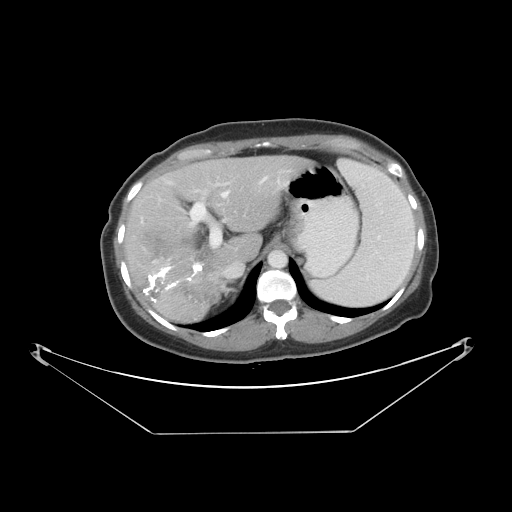 CT image; Liver
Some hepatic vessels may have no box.
hepatic_vessel:
  - [204,191,205,193]
  - [223,183,227,184]
  - [189,200,206,225]
  - [210,225,220,244]
  - [221,191,228,197]
  - [216,184,220,184]
  - [254,168,274,193]
liver_tumor:
  - [136,255,221,317]